Slice 47 of 155.
FLAIR MR.
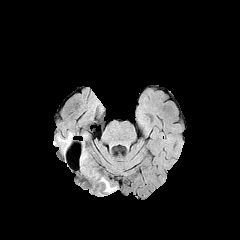
T1-weighted MRI.
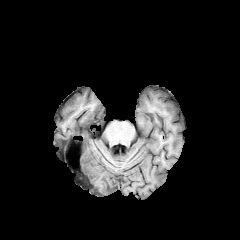
Post-contrast T1-weighted MR.
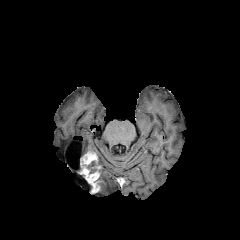
T2-weighted MR image.
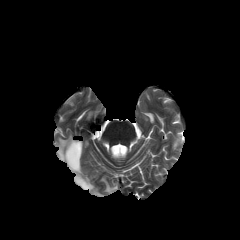
2 enhancing tumor regions are located at <box>81,166,98,183</box>, <box>81,154,90,164</box>. The edema is at <box>94,174,117,193</box>. 2 non-enhancing tumor core regions appear at <box>78,153,95,173</box>, <box>89,164,99,173</box>.